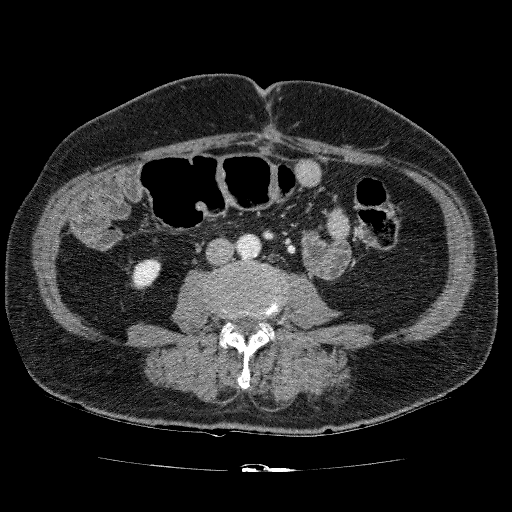 CT slice | Image size 512x512

The kidney is located at (132, 259, 160, 288).